CT slice; Field of view 477x477 mm; Image size 512x512 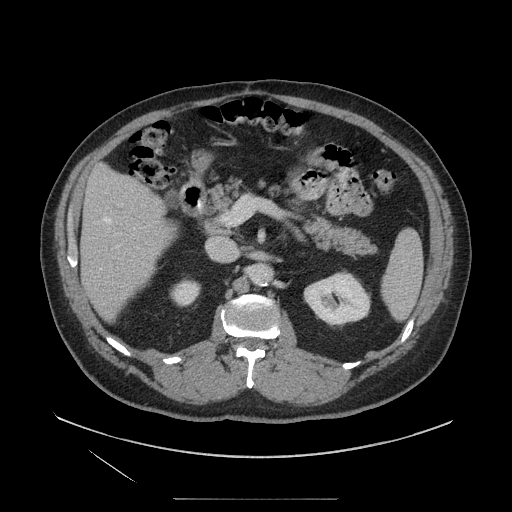
pancreas: (195,176,379,258)